512x512 px; Image width 399 mm; Slice 45 of 98; CT

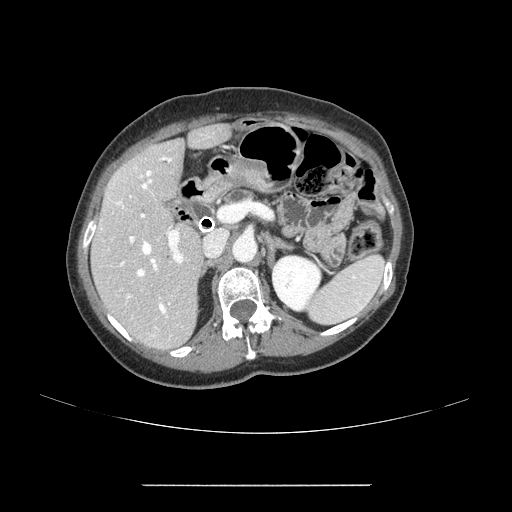 The pancreas is located at (x1=225, y1=191, x2=252, y2=204).